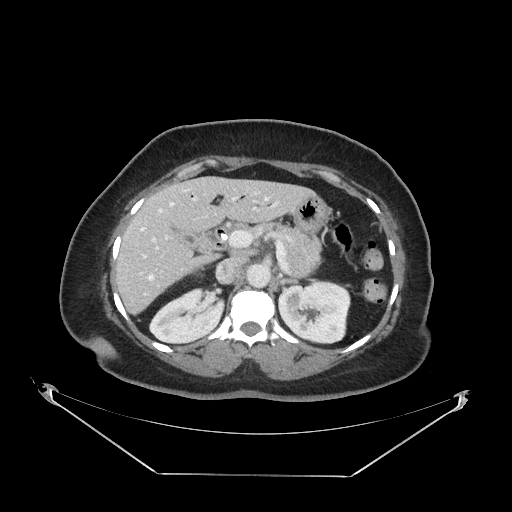
CT scan slice
* pancreas: region(271, 224, 323, 278)